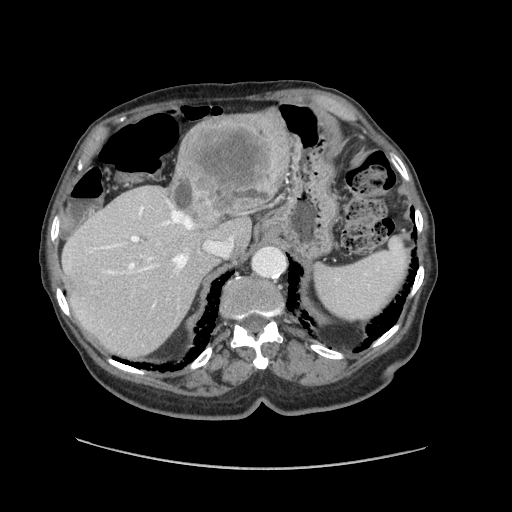
CT scan slice

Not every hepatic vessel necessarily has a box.
<segmentation>
  <liver_tumor>[x1=174, y1=117, x2=286, y2=223]</liver_tumor>
  <hepatic_vessel>[x1=162, y1=210, x2=193, y2=229], [x1=173, y1=252, x2=188, y2=268], [x1=131, y1=236, x2=138, y2=241], [x1=204, y1=238, x2=232, y2=256]</hepatic_vessel>
</segmentation>